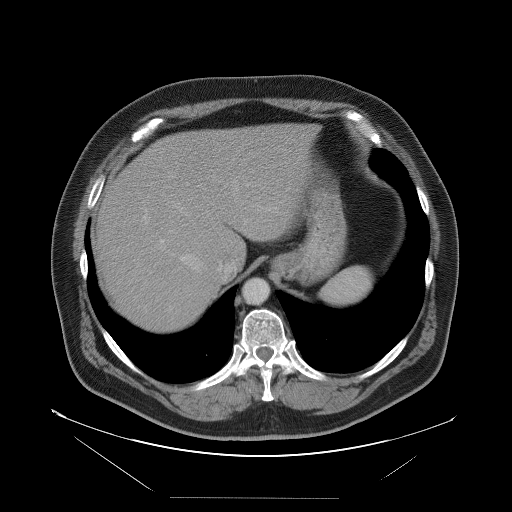
Abdomen | Image size 512x512 | Computed tomography
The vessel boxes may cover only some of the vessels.
<segmentation>
  <hepatic_vessel>bbox=[145, 210, 147, 211]; bbox=[142, 216, 146, 221]; bbox=[194, 267, 195, 268]; bbox=[180, 255, 191, 260]; bbox=[160, 239, 163, 244]; bbox=[219, 262, 220, 264]</hepatic_vessel>
</segmentation>